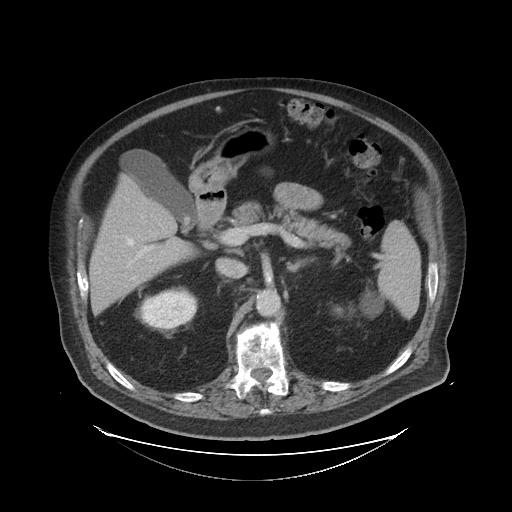
Liver. CT image. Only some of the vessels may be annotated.
hepatic_vessel:
  - 136 247 152 258
  - 128 240 133 244